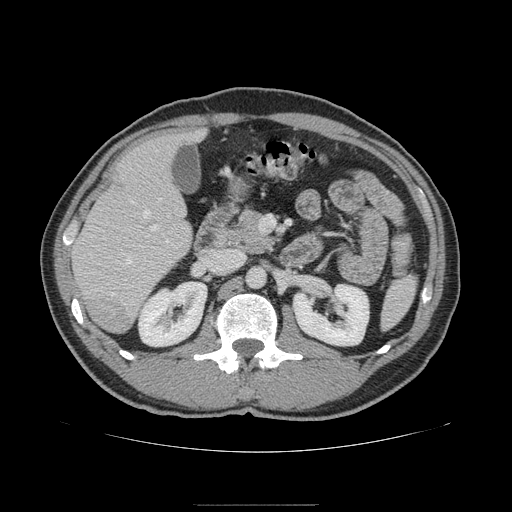 512x512; Computed tomography
The pancreas is located at [215, 211, 275, 254].